T2-weighted MRI.
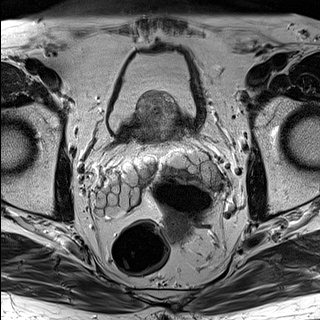
ADC magnetic resonance.
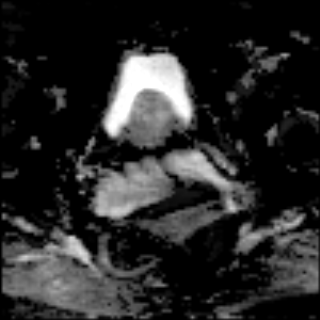
Prostate, 320x320 px
Annotated regions:
- prostate transition zone: (x1=133, y1=93, x2=177, y2=139)